CT scan slice. 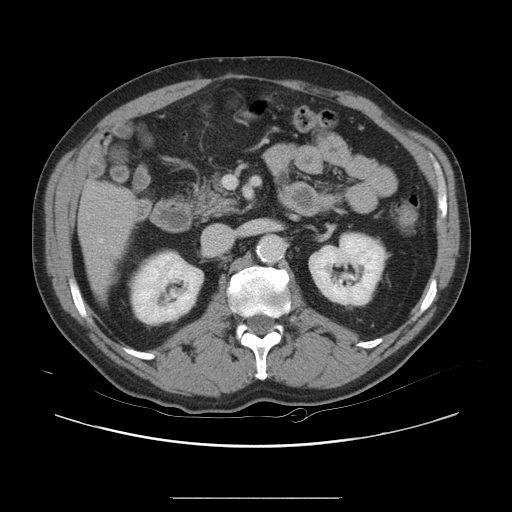
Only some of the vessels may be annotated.
{
  "hepatic_vessel": [
    "x1=99 y1=239 x2=103 y2=242"
  ]
}